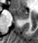 MR | Image size 38x43 | Medial temporal lobe
Anterior hippocampus: {"x1": 11, "y1": 8, "x2": 28, "y2": 19}.